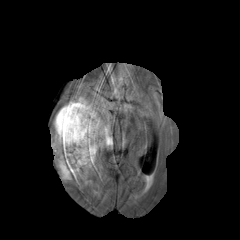
FLAIR MR image.
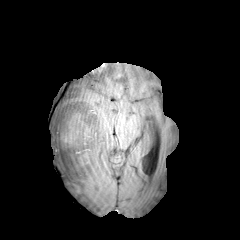
T1-weighted MR image of the same slice.
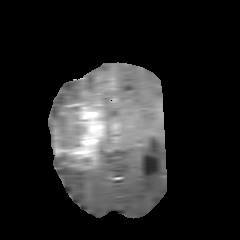
Same slice, post-contrast T1-weighted MRI.
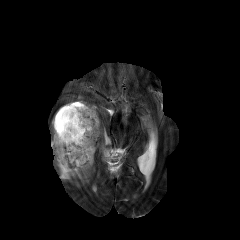
Same slice, T2-weighted MR image.
Brain.
non-enhancing_tumor_core:
  - rect(56, 154, 74, 165)
  - rect(52, 107, 77, 133)
edema:
  - rect(50, 95, 112, 149)
  - rect(54, 158, 97, 185)
enhancing_tumor:
  - rect(53, 102, 105, 166)